Image width 240 mm | Head
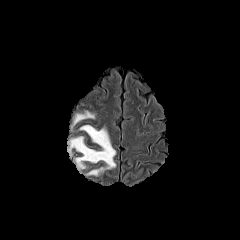
FLAIR MRI.
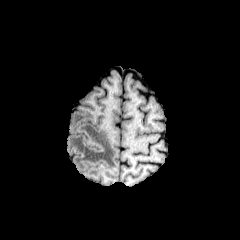
T1-weighted MRI.
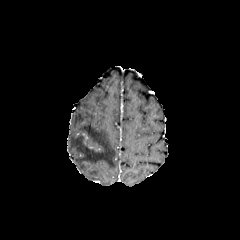
Post-contrast T1-weighted MRI.
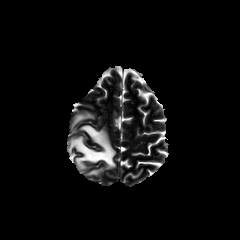
T2-weighted MR image.
Edema = [68, 125, 116, 169], [72, 111, 94, 127].